Field of view 240 mm wide, 1.00 mm slice spacing. Head.
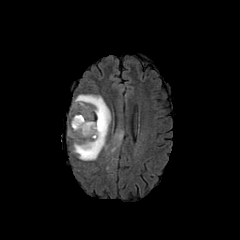
FLAIR MRI.
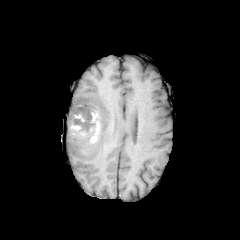
T1-weighted MR.
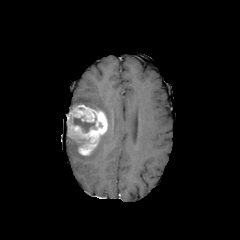
Post-contrast T1-weighted MRI.
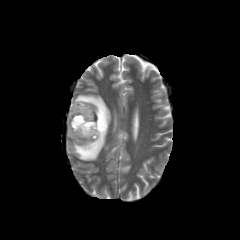
Same slice, T2-weighted MRI.
enhancing_tumor:
  - 67,103,108,156
edema:
  - 72,94,111,160
non-enhancing_tumor_core:
  - 73,117,94,132